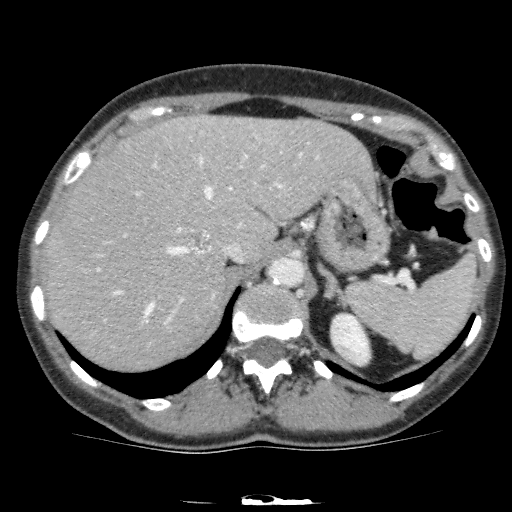 Abdomen | CT image

The kidney lies within (left=332, top=315, right=368, bottom=364). The liver is at (left=46, top=115, right=378, bottom=367). The liver lesion is at (left=184, top=230, right=212, bottom=254).